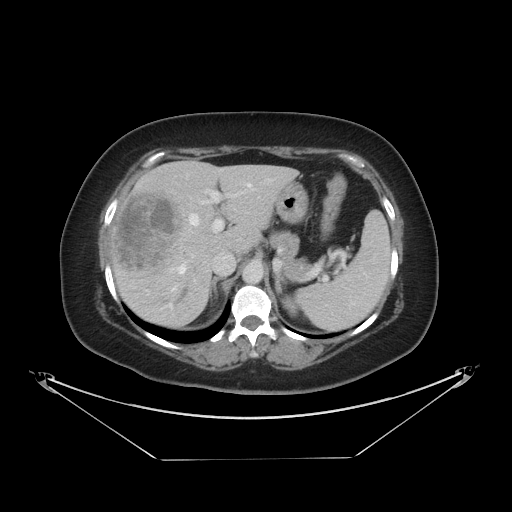
CT slice
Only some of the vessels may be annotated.
Hepatic vessel at (177,266,185,273), (213,220,222,230), (246,182,254,189), (227,190,246,196), (200,189,218,204), (191,215,197,224).
Liver tumor at (109,190,182,273).